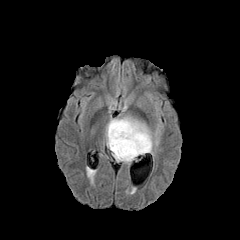
FLAIR magnetic resonance.
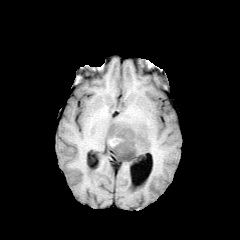
Same slice, T1-weighted magnetic resonance.
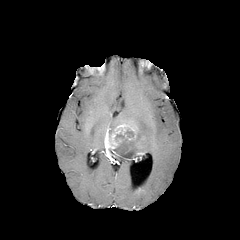
Post-contrast T1-weighted MR.
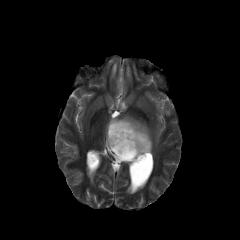
T2-weighted MRI.
240x240, Brain
<segmentation>
  <non-enhancing_tumor_core>region(113, 133, 147, 160)</non-enhancing_tumor_core>
  <enhancing_tumor>region(104, 120, 139, 156); region(136, 141, 145, 149)</enhancing_tumor>
  <edema>region(105, 98, 159, 155); region(114, 156, 134, 166)</edema>
</segmentation>